Image size 512x512, Liver, CT, Slice 399 of 756
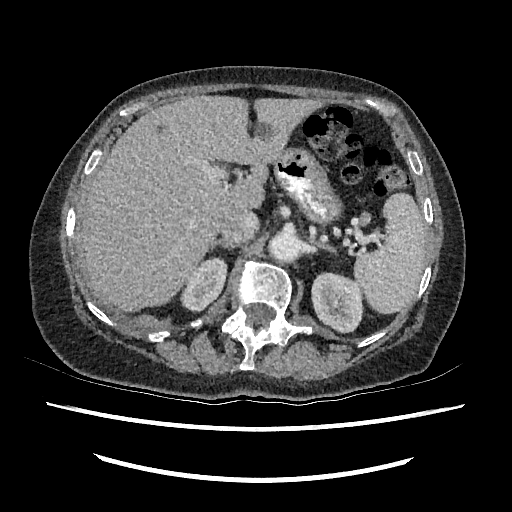
{
  "liver": [
    "85 96 325 311"
  ],
  "focal_liver_lesion": [
    "255 123 270 136"
  ],
  "kidney": [
    "312 273 363 331",
    "182 259 226 310"
  ]
}